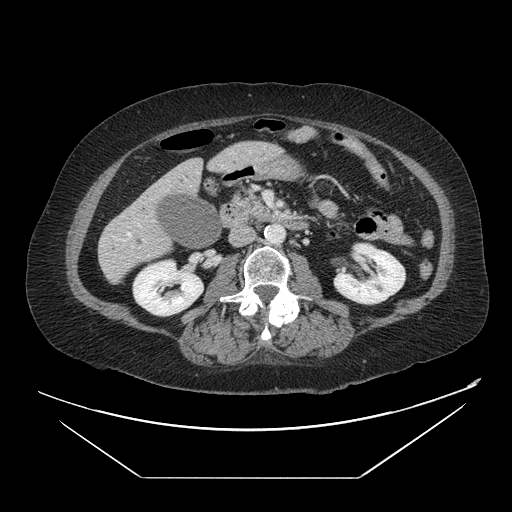 Abdomen, CT
Pancreas = left=245, top=197, right=273, bottom=221.